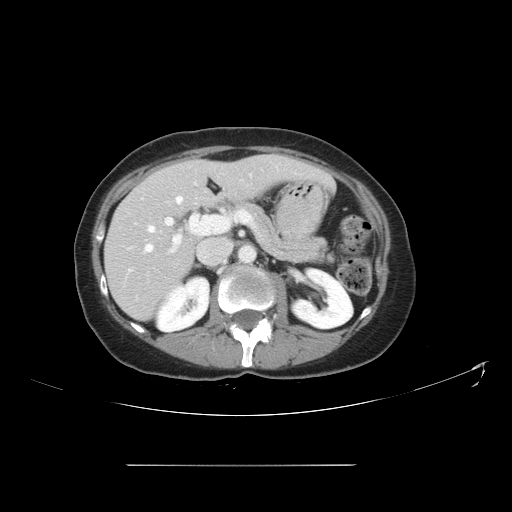

CT slice | 512x512 px | Abdomen
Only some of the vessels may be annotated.
- hepatic vessel: left=249, top=173, right=251, bottom=176; left=128, top=269, right=131, bottom=272; left=145, top=244, right=152, bottom=251; left=176, top=196, right=182, bottom=203; left=166, top=218, right=170, bottom=222; left=169, top=234, right=181, bottom=252; left=148, top=226, right=154, bottom=231